Head
FLAIR magnetic resonance.
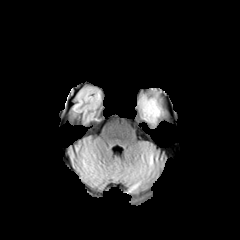
T1-weighted MRI.
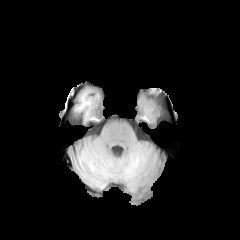
Post-contrast T1-weighted MRI.
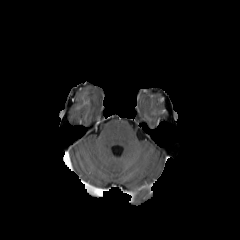
T2-weighted magnetic resonance.
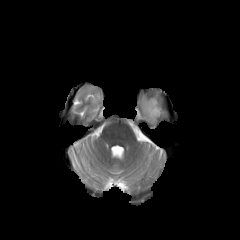
non-enhancing_tumor_core:
  - x1=149 y1=95 x2=166 y2=121
edema:
  - x1=138 y1=95 x2=155 y2=123